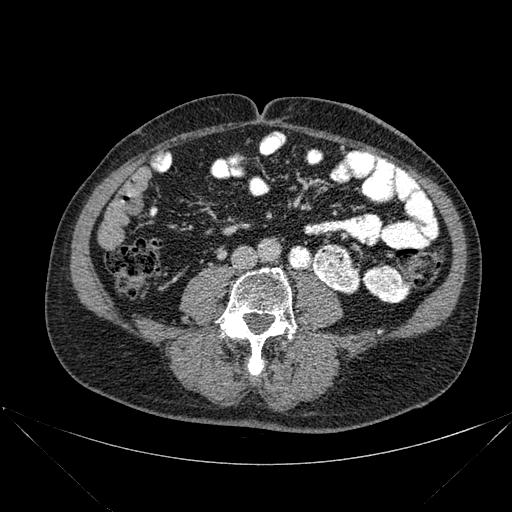

CT scan slice

bone: x1=217 y1=268 x2=296 y2=376